Field of view 391x391 mm | Computed tomography | Slice index 411 | Image size 512x512
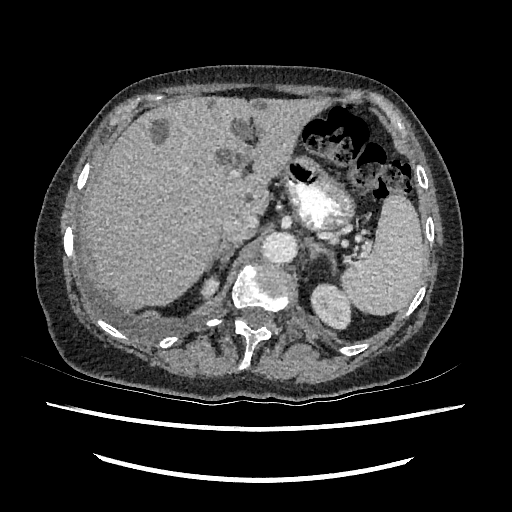 Kidney: bounding box x1=312, y1=285, x2=353, y2=328; x1=202, y1=279, x2=218, y2=297.
Hepatic lesion: bounding box x1=255, y1=101, x2=263, y2=109; x1=151, y1=121, x2=166, y2=141; x1=217, y1=149, x2=246, y2=168; x1=232, y1=120, x2=248, y2=137.
Liver: bounding box x1=87, y1=97, x2=330, y2=307.